Brain; 240x240 px
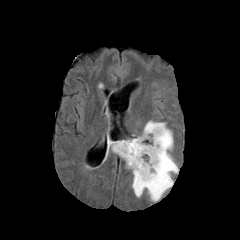
FLAIR MRI.
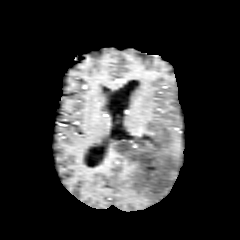
T1-weighted magnetic resonance.
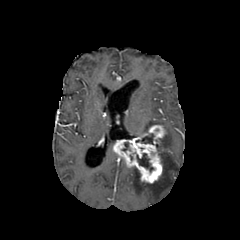
Same slice, post-contrast T1-weighted MR image.
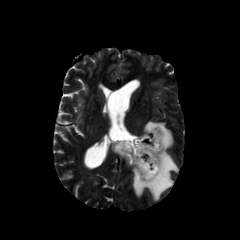
Same slice, T2-weighted MR image.
Non-enhancing tumor core: bounding box box=[141, 133, 153, 144]; box=[156, 144, 162, 159]; box=[136, 153, 153, 171].
Edema: bounding box box=[131, 120, 179, 201]; box=[107, 133, 114, 152].
Enhancing tumor: bounding box box=[112, 124, 167, 183].